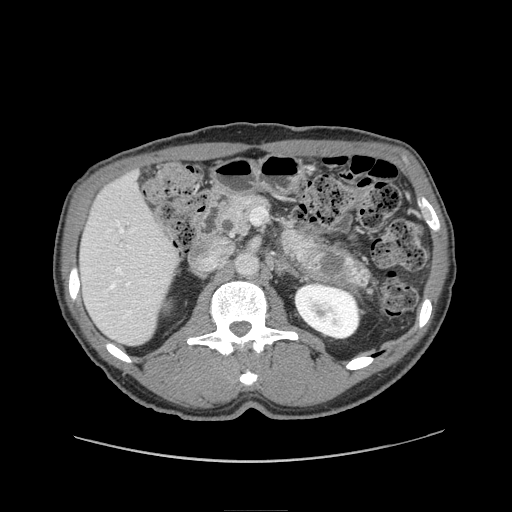 CT image

Pancreas: bounding box x1=219, y1=195, x2=268, y2=235; x1=282, y1=220, x2=352, y2=279.
Pancreatic tumor: bounding box x1=319, y1=252, x2=343, y2=278.